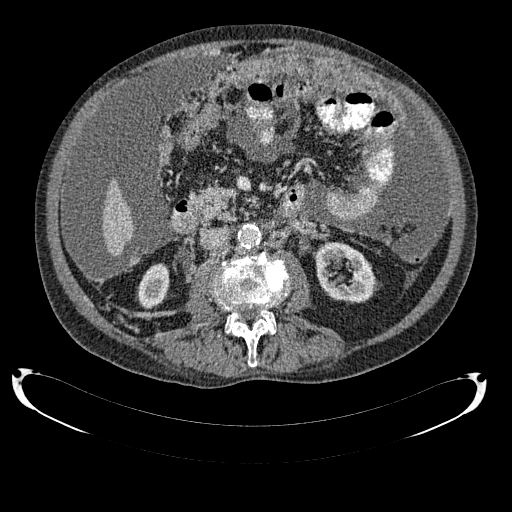 Liver, Computed tomography
<segmentation>
  <kidney>x1=316, y1=243, x2=374, y2=302; x1=138, y1=264, x2=168, y2=307</kidney>
  <liver>x1=103, y1=179, x2=132, y2=256</liver>
</segmentation>